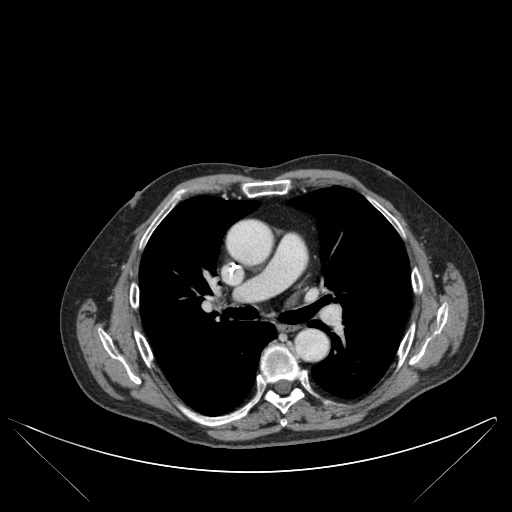
Thorax | Computed tomography
12 bone regions appear at (243,180,289,197), (412,268,422,291), (181,400,254,425), (130,284,138,307), (141,212,163,243), (398,325,414,365), (378,204,399,226), (410,305,447,364), (99,331,140,383), (266,388,303,413), (135,331,152,365), (257,345,308,390). 2 lung regions are located at (279,186,410,397), (139,196,275,415).